FLAIR magnetic resonance.
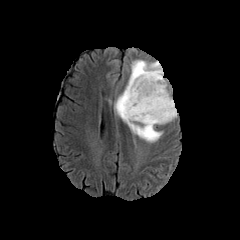
T1-weighted MR image.
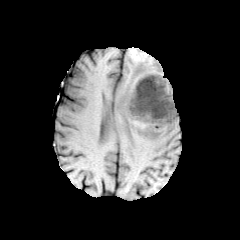
Post-contrast T1-weighted MR image.
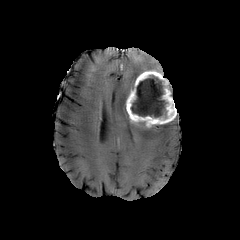
T2-weighted MR.
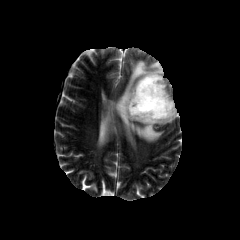
Image size 240x240; Brain
The enhancing tumor is bounded by (125, 70, 176, 127). The edema lies within (109, 59, 163, 143). The non-enhancing tumor core appears at (130, 75, 167, 117).